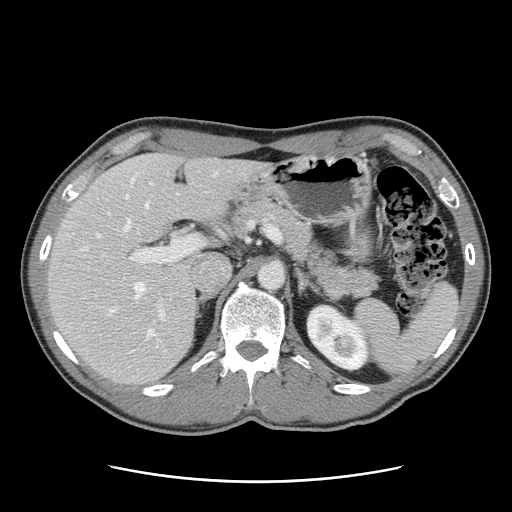 Abdomen | Computed tomography

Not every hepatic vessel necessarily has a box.
- hepatic vessel: bbox(159, 308, 163, 317); bbox(212, 172, 216, 176); bbox(107, 212, 109, 214); bbox(124, 219, 130, 230); bbox(126, 195, 127, 197); bbox(147, 330, 155, 336); bbox(149, 183, 151, 184); bbox(131, 178, 132, 183); bbox(80, 247, 87, 249); bbox(129, 256, 134, 259); bbox(97, 234, 99, 236); bbox(145, 203, 148, 207); bbox(109, 308, 114, 314); bbox(134, 282, 144, 297)